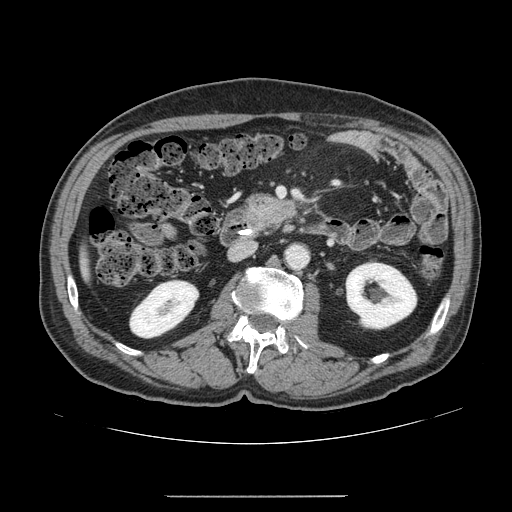 512x512 | Abdomen | CT image
pancreas:
  - <bbox>268, 203, 298, 230</bbox>
  - <bbox>246, 191, 270, 196</bbox>
pancreatic_tumor:
  - <bbox>245, 193, 296, 229</bbox>